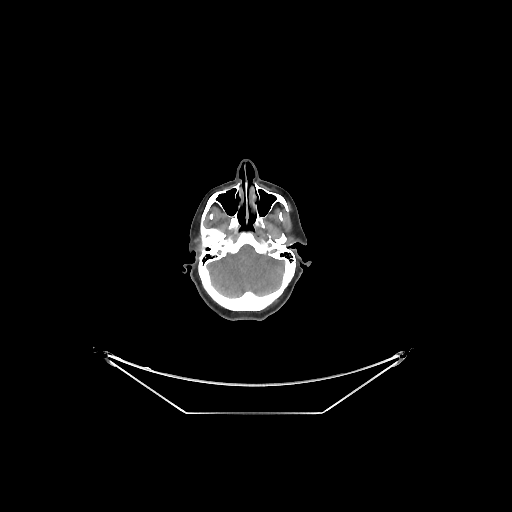 Computed tomography.
Brain: <box>208,244,284,297</box>.